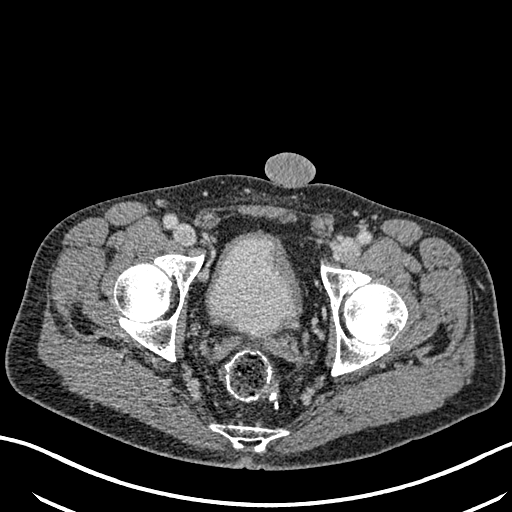

CT; 512x512; Pelvis

- urinary bladder: [209,234,296,334]